Head. Slice index 59.
FLAIR MR image.
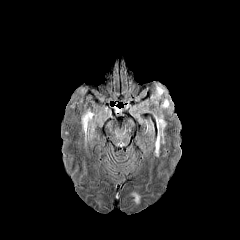
T1-weighted MR image.
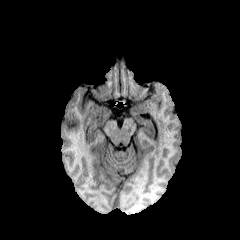
Post-contrast T1-weighted magnetic resonance.
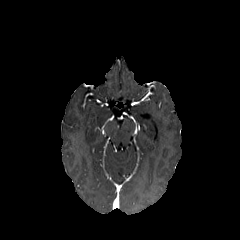
T2-weighted magnetic resonance.
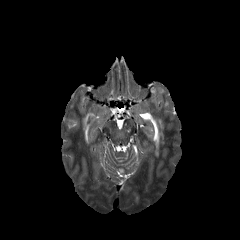
2 edema regions appear at (154, 118, 166, 157), (82, 109, 97, 138).